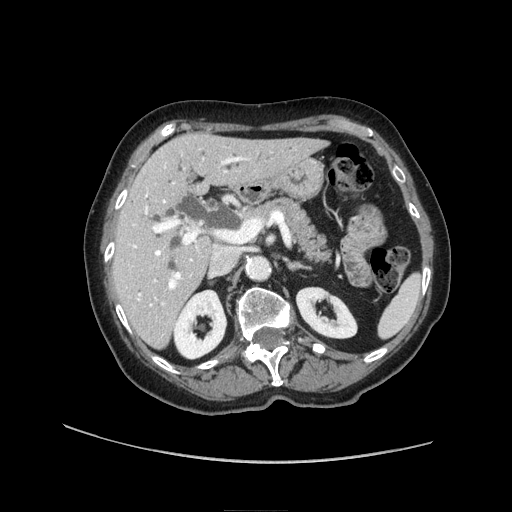
Abdomen; CT

pancreas:
  - l=256, t=197, r=328, b=259